Slice 68/114. CT slice. 512x512 px. 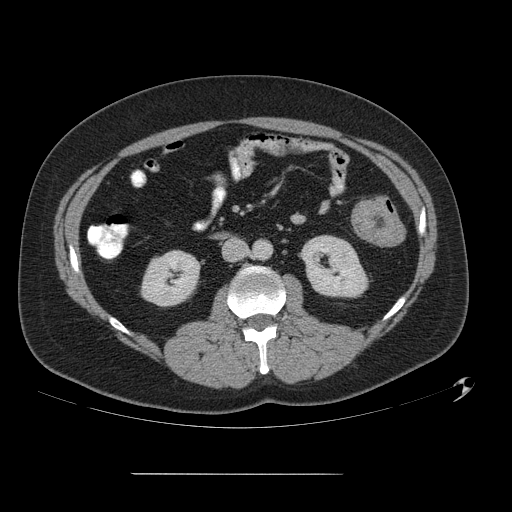

Segmented structures:
* colon tumor: [352,197,406,245]